FLAIR MR.
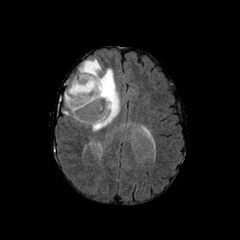
T1-weighted MRI.
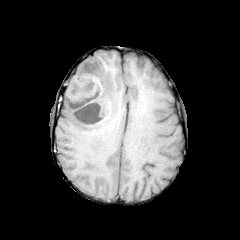
Post-contrast T1-weighted MR image.
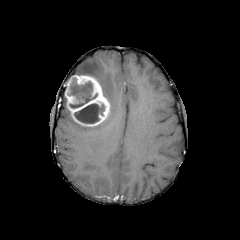
T2-weighted MR image.
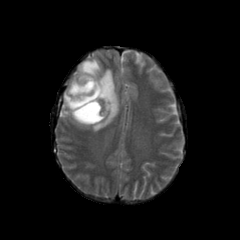
240x240 | Brain
2 non-enhancing tumor core regions are bounded by (x1=69, y1=77, x2=97, y2=108), (x1=74, y1=103, x2=105, y2=123). The enhancing tumor is located at (x1=65, y1=75, x2=109, y2=126). 2 edema regions appear at (x1=77, y1=59, x2=119, y2=131), (x1=63, y1=98, x2=70, y2=116).